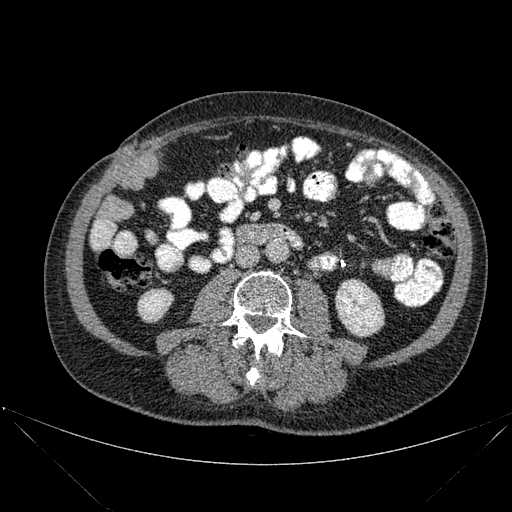 Abdomen; CT

Segmented structures:
- bone: x1=246, y1=366, x2=259, y2=384; x1=223, y1=271, x2=305, y2=359
- kidney: x1=336, y1=280, x2=383, y2=335; x1=138, y1=289, x2=172, y2=321